FLAIR MR image.
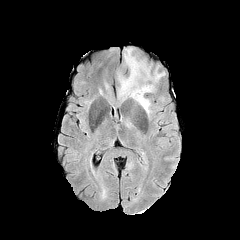
T1-weighted magnetic resonance.
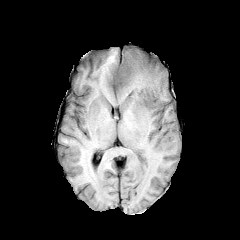
Post-contrast T1-weighted MR.
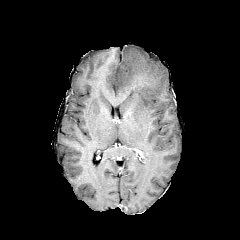
T2-weighted magnetic resonance.
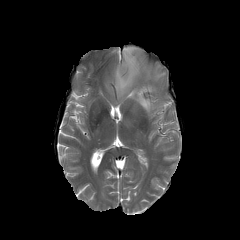
Brain
The edema appears at {"x1": 117, "y1": 48, "x2": 164, "y2": 116}.